Slice 54/155
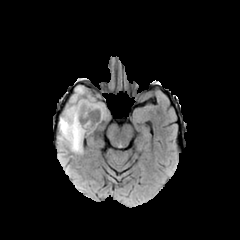
FLAIR MR.
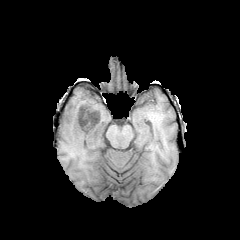
T1-weighted MRI.
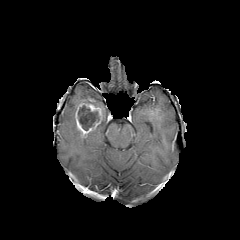
Post-contrast T1-weighted MR.
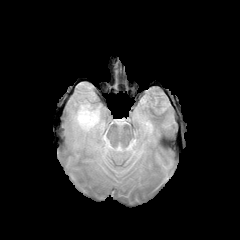
T2-weighted magnetic resonance of the same slice.
Enhancing tumor at [86, 103, 101, 113], [75, 104, 88, 135].
Edema at [100, 103, 105, 119], [60, 89, 95, 154].
Non-enhancing tumor core at [78, 105, 101, 130], [88, 100, 102, 110].